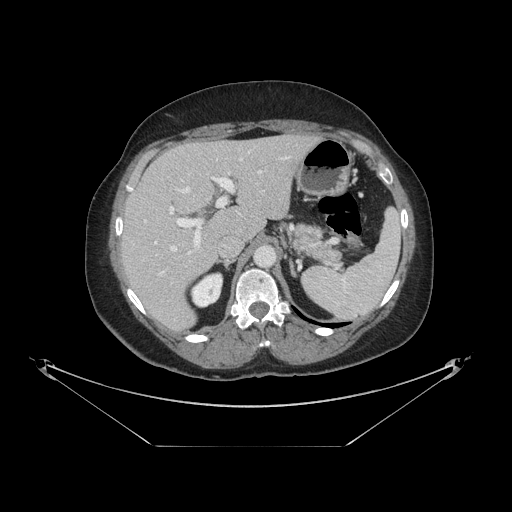
CT scan slice.

Pancreas — rect(294, 223, 341, 265).